FLAIR MRI.
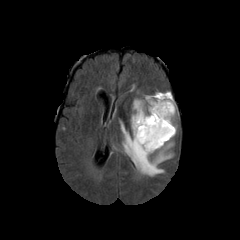
T1-weighted MR.
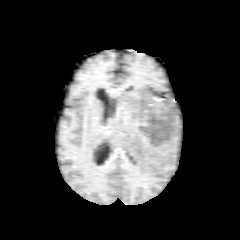
Post-contrast T1-weighted MRI.
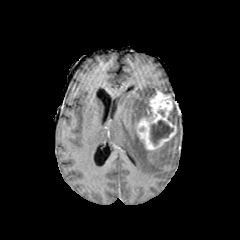
T2-weighted MR image.
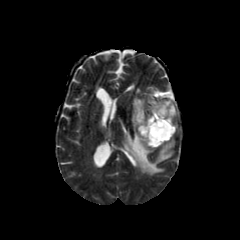
240x240 px
Non-enhancing tumor core: bounding box l=150, t=120, r=173, b=145.
Edema: bounding box l=121, t=99, r=173, b=176.
Enhancing tumor: bounding box l=135, t=92, r=177, b=150.